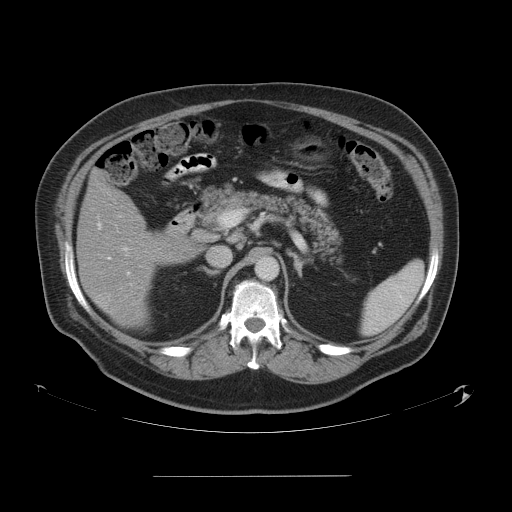

CT slice.
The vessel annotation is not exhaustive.
- hepatic vessel: bbox=[127, 272, 129, 274]; bbox=[108, 257, 110, 259]; bbox=[123, 247, 128, 255]; bbox=[97, 223, 101, 228]